Abdomen; Computed tomography; Slice index 34

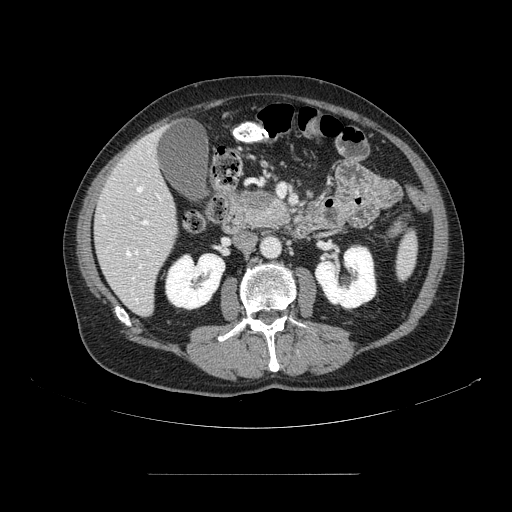
The pancreatic tumor is at {"x1": 244, "y1": 192, "x2": 271, "y2": 210}. The pancreas is located at {"x1": 238, "y1": 188, "x2": 292, "y2": 231}.